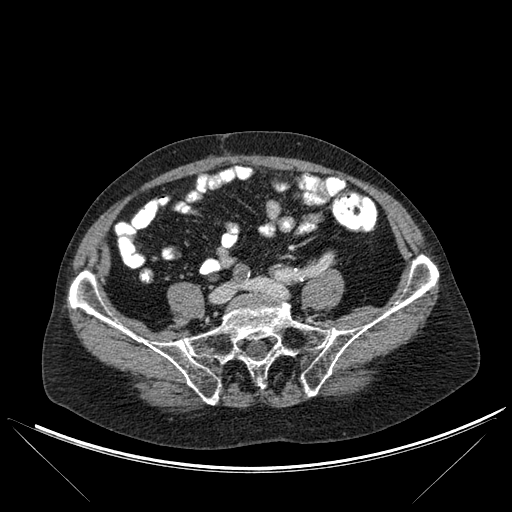
CT slice; 512x512 px
Bone: x1=69 y1=255 x2=438 y2=404.